240x240 px; Field of view 240 mm wide, 1.00 mm slice spacing
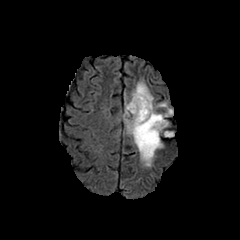
FLAIR magnetic resonance.
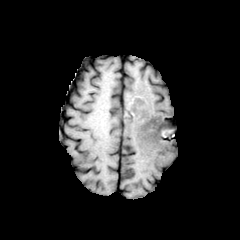
T1-weighted MRI.
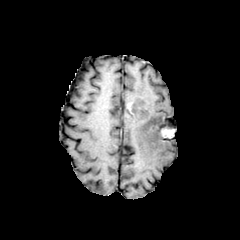
Post-contrast T1-weighted MRI of the same slice.
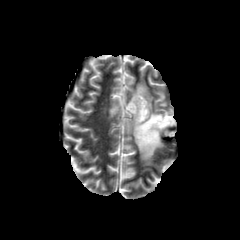
T2-weighted MR of the same slice.
Annotated regions:
• edema: bbox(123, 81, 175, 167)
• non-enhancing tumor core: bbox(142, 116, 169, 131); bbox(148, 128, 157, 143)